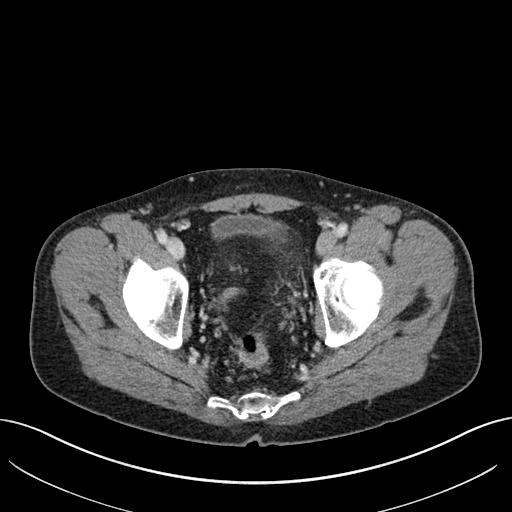

512x512; Computed tomography

{"colon_tumor": ["[x1=223, y1=287, x2=237, y2=297]"]}